FLAIR MR image.
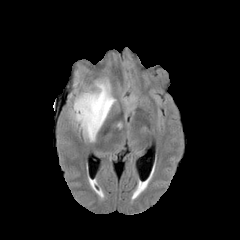
T1-weighted magnetic resonance.
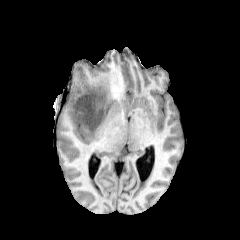
Post-contrast T1-weighted MR.
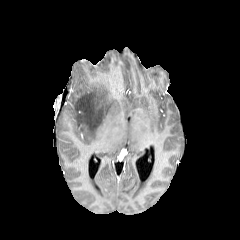
T2-weighted magnetic resonance.
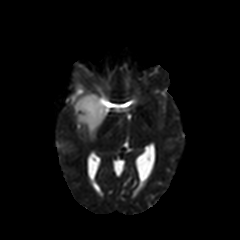
Head, 240x240 px
edema: l=69, t=71, r=120, b=141; l=122, t=98, r=136, b=112 | non-enhancing tumor core: l=76, t=94, r=99, b=129